CT.
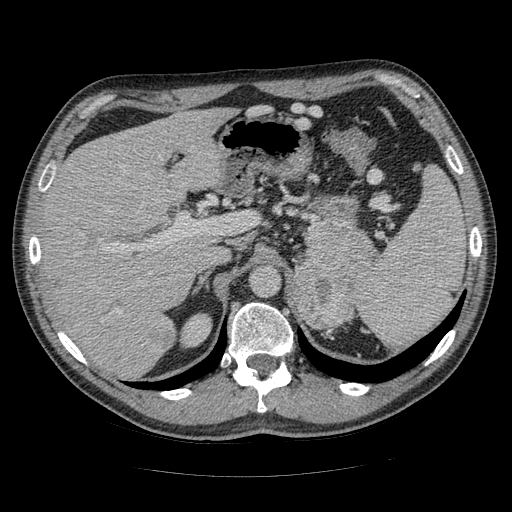 pancreatic tumor: <bbox>293, 267, 351, 329</bbox> | pancreas: <bbox>345, 303, 353, 322</bbox>, <bbox>292, 223, 375, 296</bbox>